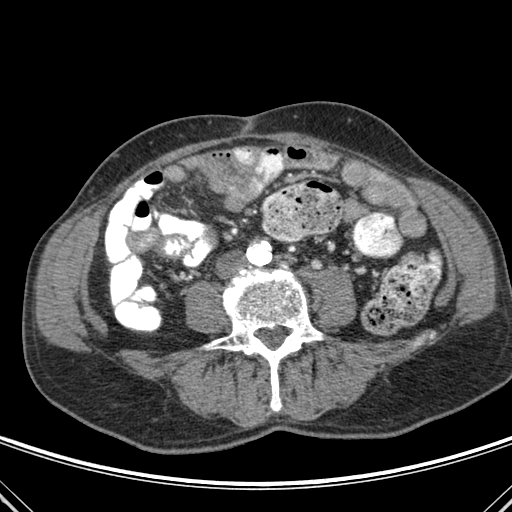
Computed tomography. Bone = 206 269 323 410.